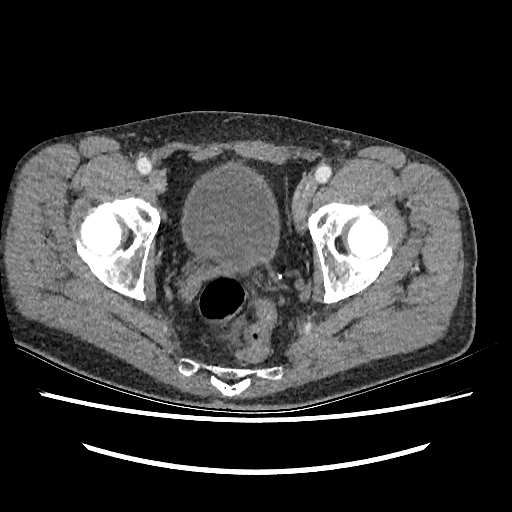 Computed tomography
<segmentation>
  <urinary_bladder>box=[184, 169, 275, 272]</urinary_bladder>
</segmentation>